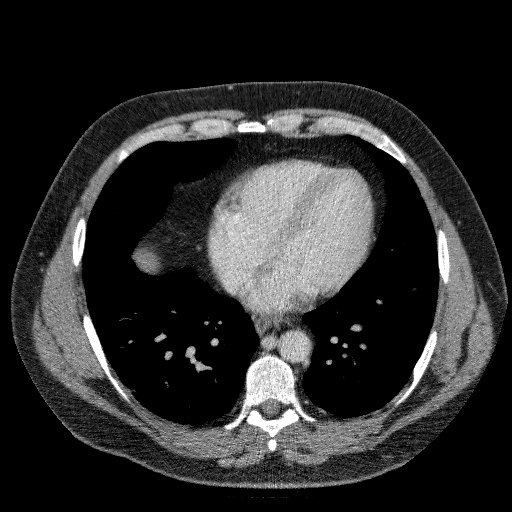
512x512 px; CT scan slice
liver: 136, 252, 158, 272